FLAIR MRI.
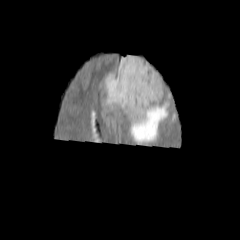
T1-weighted magnetic resonance.
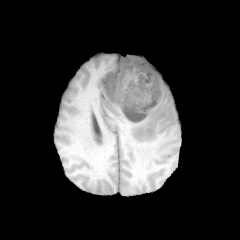
Post-contrast T1-weighted MR.
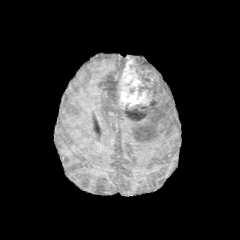
T2-weighted magnetic resonance.
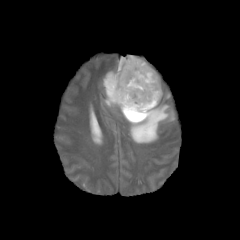
Head
Findings:
• edema: <box>119,86,175,142</box>, <box>104,89,117,106</box>, <box>102,54,138,87</box>
• enhancing tumor: <box>116,58,154,109</box>
• non-enhancing tumor core: <box>105,79,119,100</box>, <box>124,56,162,120</box>